FLAIR magnetic resonance.
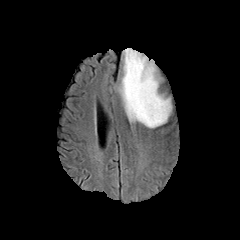
T1-weighted MRI.
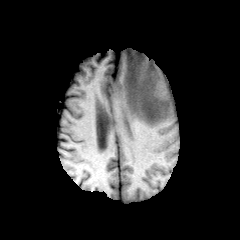
Post-contrast T1-weighted MR image.
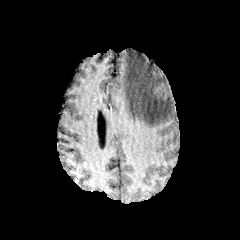
T2-weighted magnetic resonance.
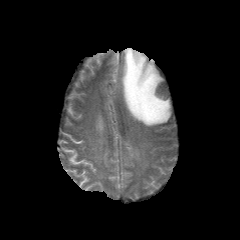
Edema: (119,48,171,127).